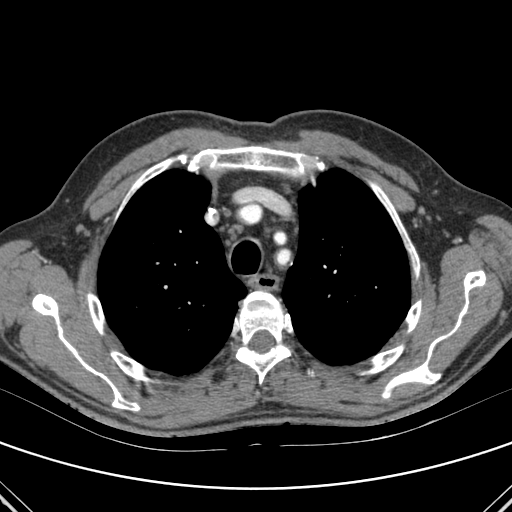
Computed tomography; Chest
{"bone": ["110,351,150,380", "188,146,324,175", "406,300,421,332", "32,294,139,410", "87,293,104,333", "120,154,188,210", "382,270,485,398", "370,182,419,277", "233,291,292,383", "363,345,403,373"], "lung": ["282,168,410,365", "97,169,246,375", "233,267,246,273"]}